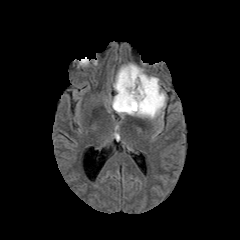
FLAIR MRI.
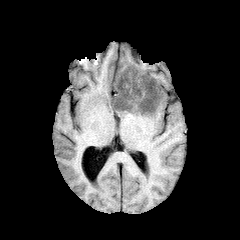
Same slice, T1-weighted MR.
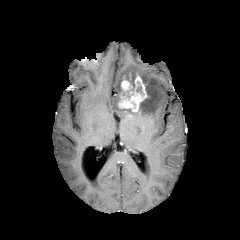
Post-contrast T1-weighted MRI.
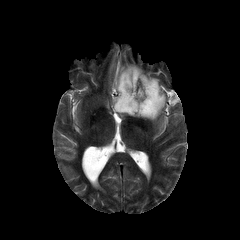
T2-weighted magnetic resonance.
Image size 240x240
<segmentation>
  <non-enhancing_tumor_core>[114,96,133,113], [118,72,139,92], [139,76,155,113]</non-enhancing_tumor_core>
  <edema>[110,63,167,123]</edema>
  <enhancing_tumor>[117,75,147,111]</enhancing_tumor>
</segmentation>